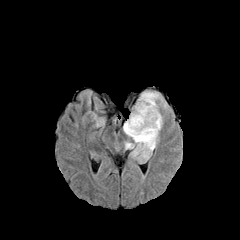
FLAIR MRI.
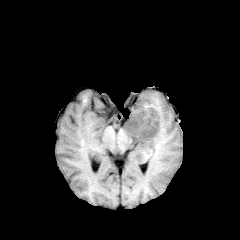
T1-weighted MRI.
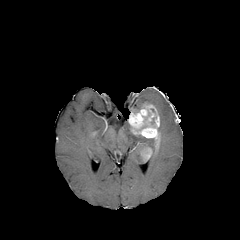
Post-contrast T1-weighted MRI.
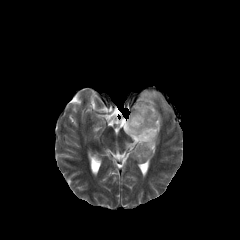
T2-weighted MR image.
Head; 240x240
Findings:
* enhancing tumor: (x1=141, y1=147, x2=152, y2=161), (x1=128, y1=104, x2=159, y2=138)
* edema: (x1=123, y1=90, x2=172, y2=163)
* non-enhancing tumor core: (x1=133, y1=102, x2=150, y2=112), (x1=136, y1=143, x2=151, y2=153)